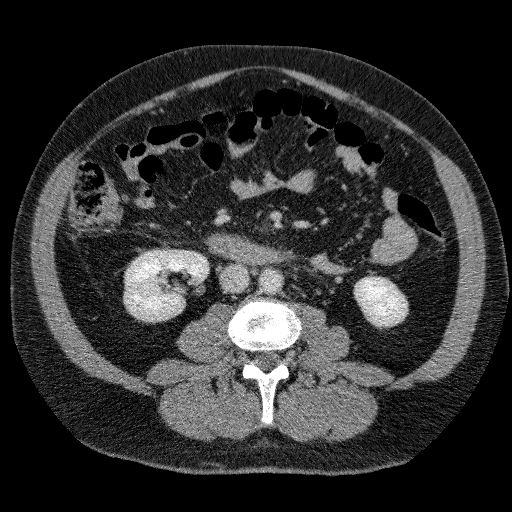

Abdomen. CT image.

<segmentation>
  <kidney>355 277 406 325, 124 250 208 320</kidney>
</segmentation>